Abdomen, CT image, Slice 431/986

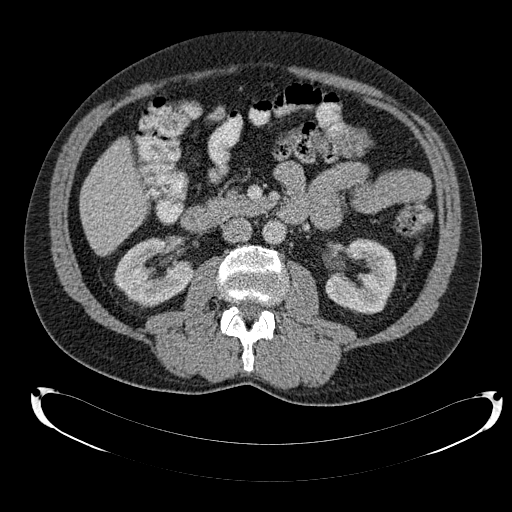

<segmentation>
  <liver>{"x1": 81, "y1": 140, "x2": 146, "y2": 254}</liver>
  <kidney>{"x1": 326, "y1": 239, "x2": 395, "y2": 313}, {"x1": 114, "y1": 238, "x2": 193, "y2": 304}</kidney>
</segmentation>